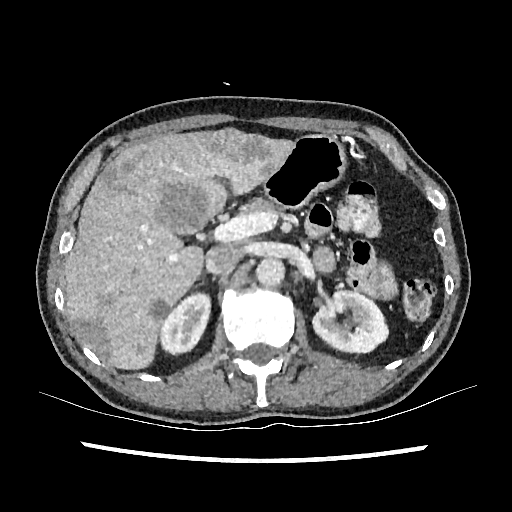

CT image. Abdomen.
9 hepatic lesion regions are bounded by {"x1": 158, "y1": 184, "x2": 207, "y2": 230}, {"x1": 99, "y1": 165, "x2": 129, "y2": 197}, {"x1": 99, "y1": 297, "x2": 113, "y2": 304}, {"x1": 136, "y1": 343, "x2": 147, "y2": 354}, {"x1": 121, "y1": 160, "x2": 134, "y2": 173}, {"x1": 74, "y1": 319, "x2": 110, "y2": 360}, {"x1": 147, "y1": 298, "x2": 171, "y2": 320}, {"x1": 261, "y1": 163, "x2": 275, "y2": 176}, {"x1": 201, "y1": 135, "x2": 272, "y2": 164}. The liver is bounded by {"x1": 66, "y1": 129, "x2": 295, "y2": 368}. 3 kidney regions appear at {"x1": 161, "y1": 294, "x2": 209, "y2": 353}, {"x1": 361, "y1": 309, "x2": 394, "y2": 358}, {"x1": 313, "y1": 291, "x2": 388, "y2": 352}.